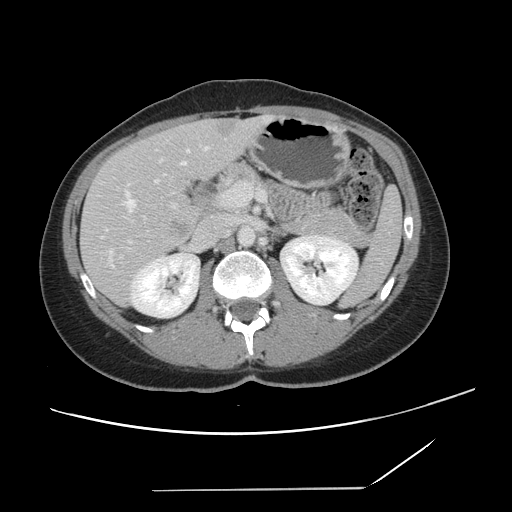
512x512 px, CT image
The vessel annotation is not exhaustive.
Liver tumor at 171, 222, 185, 233.
Hepatic vessel at 187, 149, 189, 151; 127, 183, 130, 185; 124, 192, 135, 212; 160, 159, 162, 161; 101, 236, 103, 237; 128, 241, 131, 242; 172, 203, 175, 207; 155, 180, 158, 182; 109, 250, 113, 267; 181, 162, 185, 165; 204, 147, 207, 149.